512x512 | Abdomen | CT

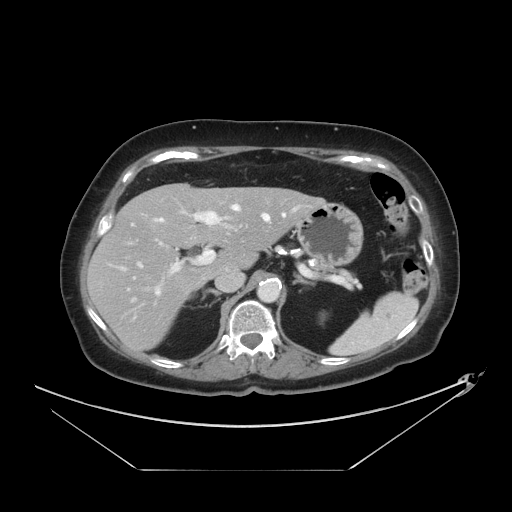

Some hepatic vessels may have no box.
Findings:
- liver tumor: bbox(180, 270, 203, 286)
- hepatic vessel (principal 15 of 16): bbox(159, 242, 162, 244); bbox(262, 213, 269, 221); bbox(132, 298, 135, 301); bbox(282, 213, 285, 216); bbox(169, 260, 180, 273); bbox(120, 267, 125, 269); bbox(181, 211, 186, 213); bbox(194, 248, 215, 265); bbox(154, 218, 162, 221); bbox(293, 206, 299, 209); bbox(231, 204, 239, 210); bbox(155, 287, 160, 294); bbox(138, 263, 142, 267); bbox(193, 211, 228, 227); bbox(127, 289, 129, 290)